Slice index 38, Image size 512x512, Abdomen, CT 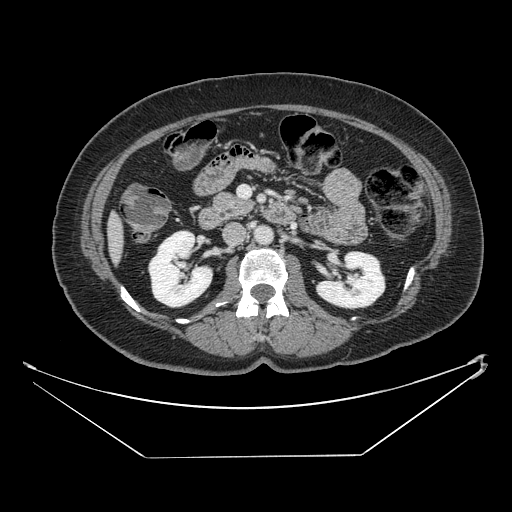

Annotated regions:
* pancreas: [209, 191, 255, 223]